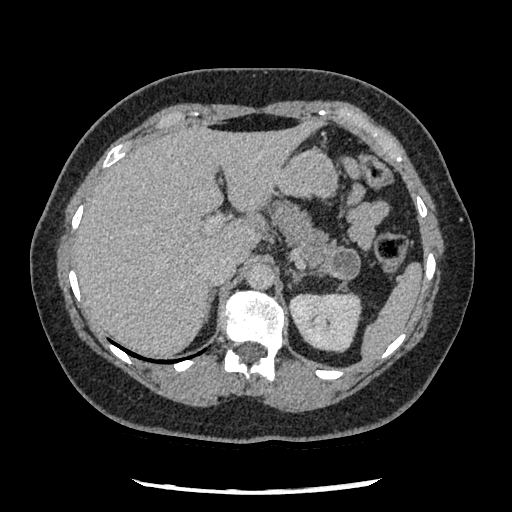

512x512 px. CT. Abdomen.

The pancreatic tumor is bounded by bbox(328, 249, 361, 280). The pancreas appears at bbox(269, 200, 346, 275).